Slice 523/677 | Abdomen | Field of view 367x367 mm | Image size 512x512 | CT image

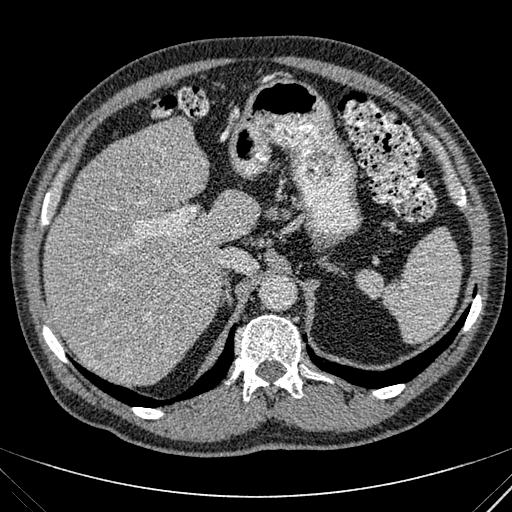

<segmentation>
  <focal_liver_lesion>93,339,117,363</focal_liver_lesion>
  <liver>46,119,257,383</liver>
</segmentation>